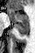 35x53, MRI

Posterior hippocampus at <box>14,24,29,37</box>.
Anterior hippocampus at <box>8,9,28,23</box>.